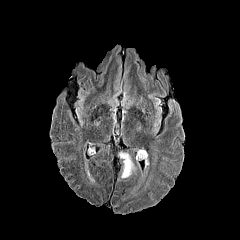
FLAIR MR.
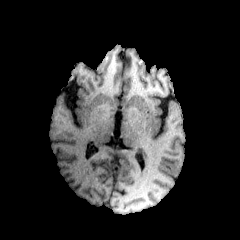
T1-weighted MR image.
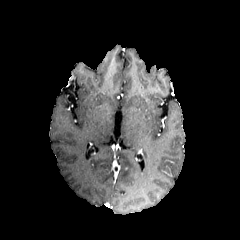
Same slice, post-contrast T1-weighted MR.
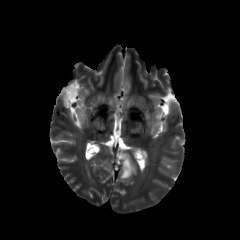
T2-weighted MR.
240x240 | Head
edema: {"x1": 150, "y1": 119, "x2": 160, "y2": 133}, {"x1": 118, "y1": 151, "x2": 136, "y2": 178}, {"x1": 142, "y1": 149, "x2": 148, "y2": 167}